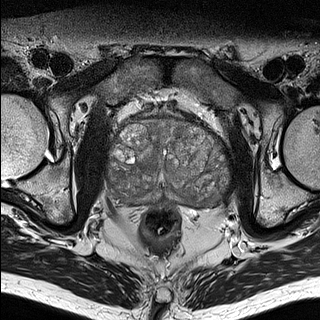
T2-weighted magnetic resonance.
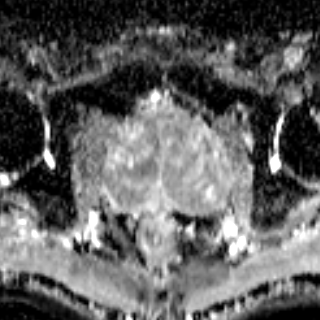
ADC MR image.
320x320
{"prostate_peripheral_zone": ["120, 190, 205, 207"], "prostate_transition_zone": ["108, 119, 230, 207"]}